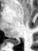

38x51 px | MR image | Medial temporal lobe
The posterior hippocampus is bounded by [13,40,19,45].